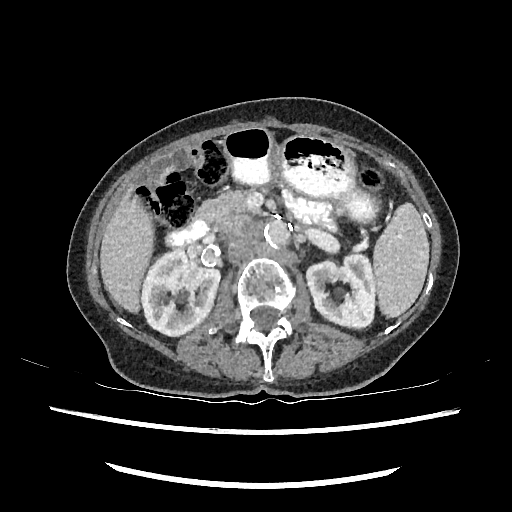

Abdomen | Image size 512x512 | CT image
Liver at (left=100, top=191, right=152, bottom=310).
Kidney at (left=142, top=252, right=219, bottom=335), (left=307, top=253, right=374, bottom=326).